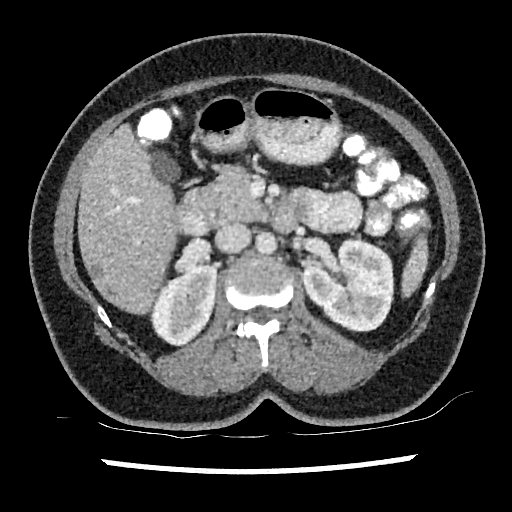

Computed tomography
Liver: <bbox>78, 125, 173, 312</bbox>.
Kidney: <bbox>303, 241, 392, 330</bbox>, <bbox>152, 258, 216, 344</bbox>.
Hepatic lesion: <bbox>151, 154, 177, 181</bbox>, <bbox>91, 265, 102, 276</bbox>.